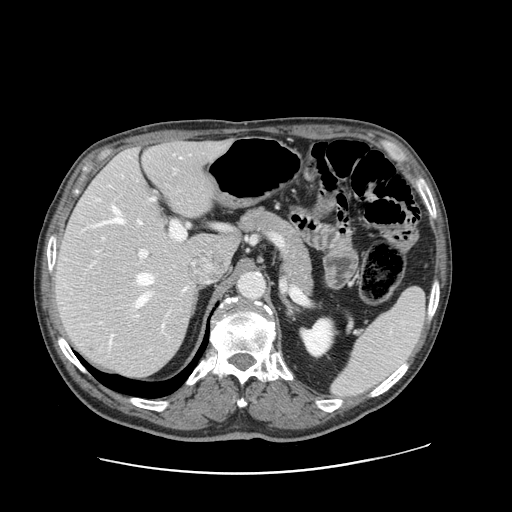 Image size 512x512; Liver; Computed tomography

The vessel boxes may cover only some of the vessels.
Annotated regions:
• hepatic vessel: bbox(135, 292, 150, 307); bbox(109, 334, 113, 345); bbox(138, 220, 141, 223); bbox(137, 273, 153, 284); bbox(139, 250, 147, 257); bbox(96, 206, 123, 225); bbox(162, 324, 163, 328); bbox(150, 198, 154, 200)